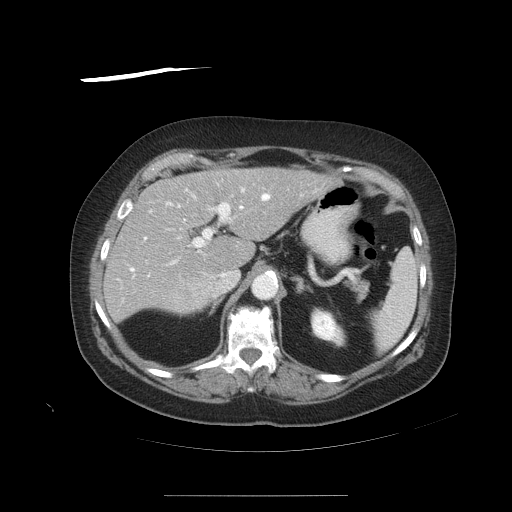 Liver, CT
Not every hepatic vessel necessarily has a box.
[15/20] hepatic vessel: rect(130, 268, 134, 277); rect(239, 206, 242, 209); rect(169, 260, 176, 264); rect(190, 193, 195, 199); rect(300, 194, 302, 196); rect(192, 229, 213, 252); rect(167, 229, 172, 230); rect(240, 188, 243, 192); rect(185, 189, 187, 191); rect(176, 204, 179, 207); rect(149, 210, 151, 212); rect(165, 202, 171, 205); rect(208, 202, 231, 222); rect(260, 193, 269, 200); rect(219, 272, 238, 289) | liver tumor: rect(176, 280, 203, 311)